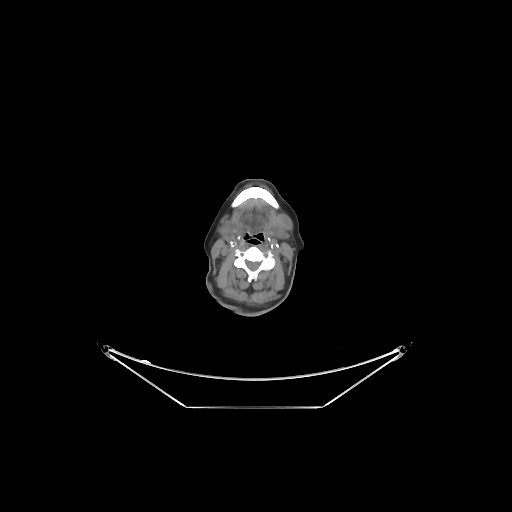

CT scan slice.

{
  "bone": [
    "left=234, top=246, right=274, bottom=281",
    "left=232, top=187, right=278, bottom=208"
  ]
}